Brain
FLAIR MRI.
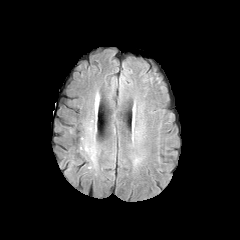
T1-weighted MR image.
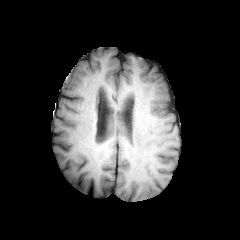
Post-contrast T1-weighted MR image.
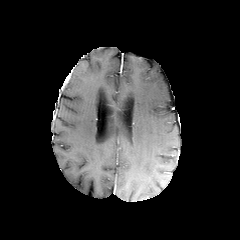
T2-weighted MR.
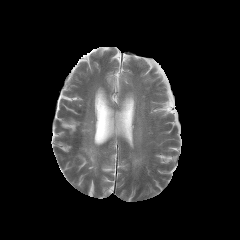
Edema: bounding box 133, 156, 142, 165.